Head
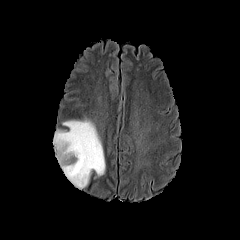
FLAIR MR image.
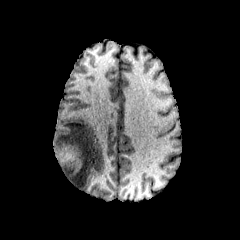
T1-weighted MR image.
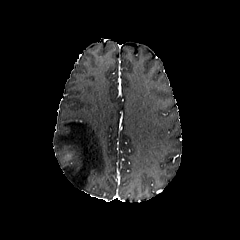
Post-contrast T1-weighted MRI.
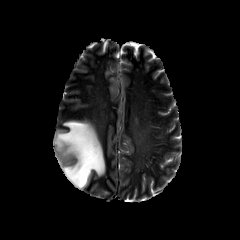
Same slice, T2-weighted magnetic resonance.
The edema lies within (52, 120, 105, 190). The non-enhancing tumor core is located at (57, 150, 78, 168).